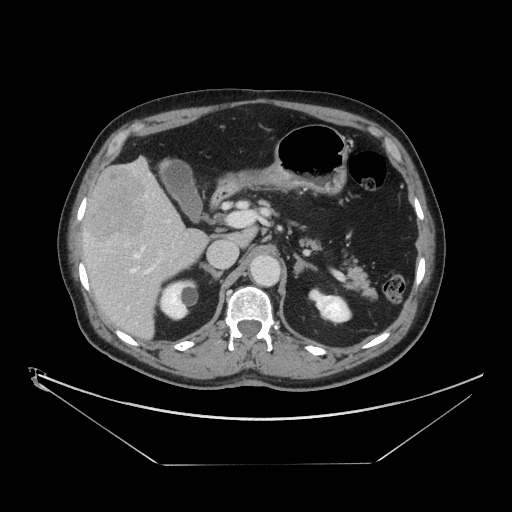 CT slice
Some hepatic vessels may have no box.
liver_tumor:
  - (left=84, top=165, right=148, bottom=244)
hepatic_vessel:
  - (left=167, top=220, right=169, bottom=222)
  - (left=127, top=307, right=128, bottom=309)
  - (left=141, top=247, right=143, bottom=251)
  - (left=160, top=253, right=162, bottom=255)
  - (left=145, top=264, right=155, bottom=272)
  - (left=135, top=254, right=140, bottom=257)
  - (left=131, top=267, right=139, bottom=272)
  - (left=126, top=243, right=128, bottom=245)